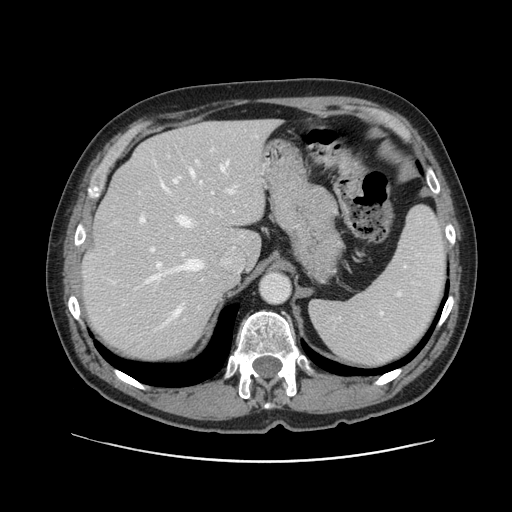

512x512 px | CT image
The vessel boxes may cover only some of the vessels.
Findings:
- hepatic vessel (largest 15 of 16): <box>211,148,213,150</box>, <box>140,215,145,222</box>, <box>174,176,180,182</box>, <box>227,189,233,193</box>, <box>160,181,165,188</box>, <box>157,262,160,267</box>, <box>195,160,198,163</box>, <box>190,169,194,175</box>, <box>164,307,181,324</box>, <box>147,273,162,281</box>, <box>166,259,202,272</box>, <box>177,216,190,225</box>, <box>182,253,184,255</box>, <box>221,160,228,170</box>, <box>151,248,153,251</box>